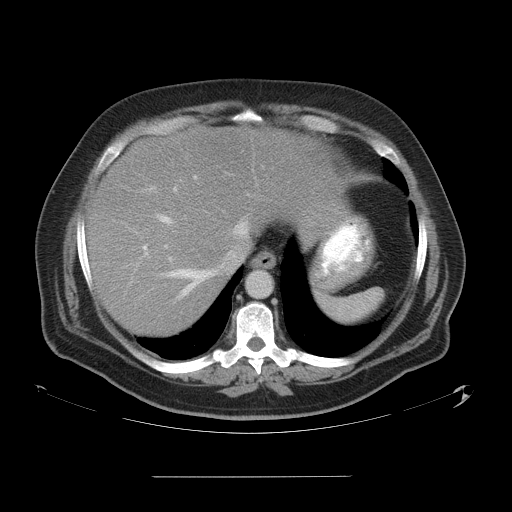

Abdomen. Computed tomography.

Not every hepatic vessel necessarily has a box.
Hepatic vessel — <box>144,245,146,249</box>, <box>173,187,176,190</box>, <box>165,245,167,247</box>, <box>147,186,154,190</box>, <box>169,257,172,260</box>, <box>158,215,171,224</box>, <box>163,269,217,298</box>, <box>194,175,196,178</box>, <box>234,221,247,237</box>.